Image size 240x240; Head
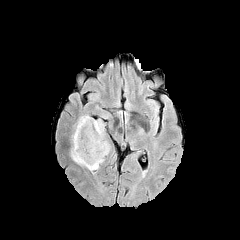
FLAIR magnetic resonance.
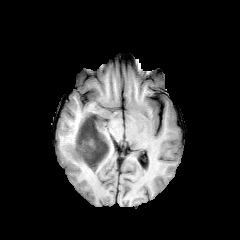
T1-weighted MR.
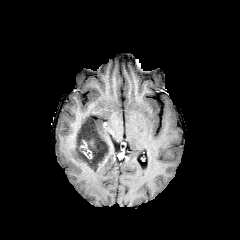
Post-contrast T1-weighted MRI.
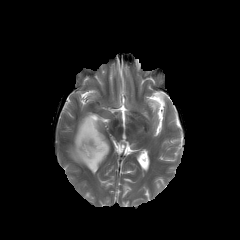
T2-weighted MR image.
non-enhancing tumor core: bbox=[76, 116, 107, 166] | edema: bbox=[150, 102, 157, 113]; bbox=[71, 113, 110, 173] | enhancing tumor: bbox=[80, 140, 92, 158]